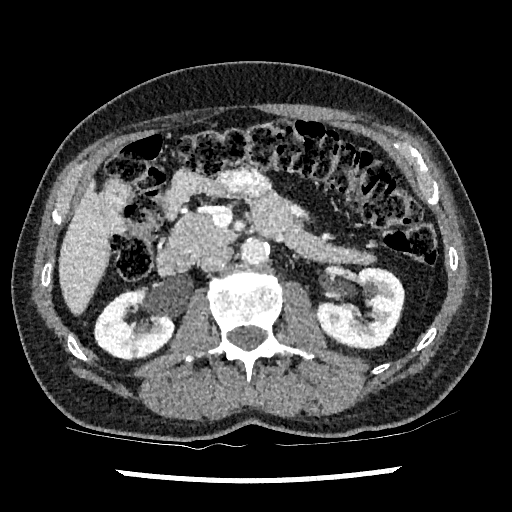 Computed tomography
2 kidney regions appear at x1=95 y1=292 x2=173 y2=358, x1=318 y1=269 x2=403 y2=347. The liver is bounded by x1=60 y1=181 x2=108 y2=315.